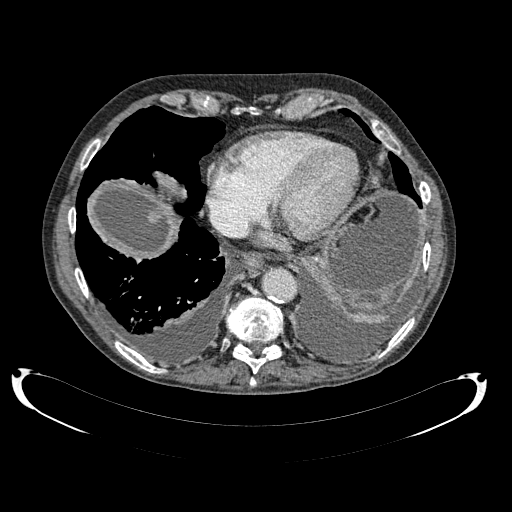

CT slice.
liver:
  - [x1=148, y1=214, x2=158, y2=224]